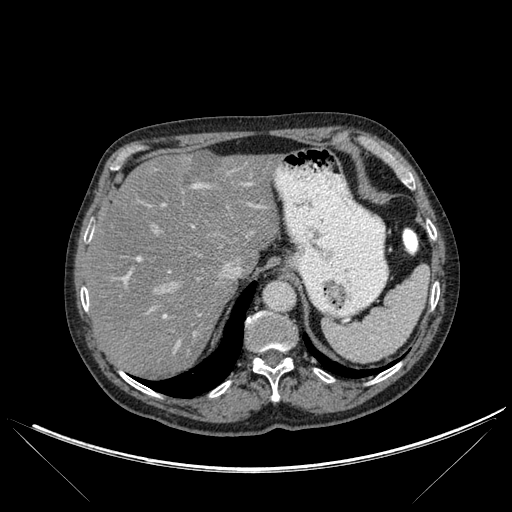 512x512 px, Computed tomography

lung: left=303, top=334, right=395, bottom=377; left=135, top=281, right=255, bottom=397 | liver: left=87, top=152, right=278, bottom=379 | hepatic lesion: left=183, top=151, right=219, bottom=181 | bone: left=84, top=229, right=93, bottom=242; left=314, top=368, right=334, bottom=382; left=253, top=358, right=293, bottom=401; left=120, top=371, right=158, bottom=396; left=80, top=287, right=88, bottom=310; left=431, top=282, right=439, bottom=308; left=427, top=220, right=436, bottom=239; left=209, top=381, right=230, bottom=397; left=391, top=159, right=414, bottom=188; left=371, top=363, right=401, bottom=383; left=245, top=311, right=296, bottom=352